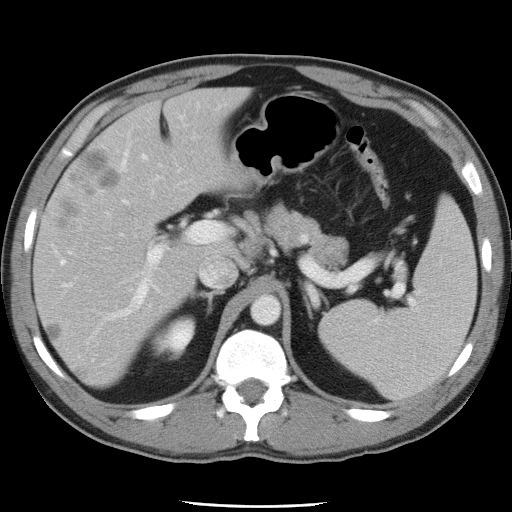 Liver; CT
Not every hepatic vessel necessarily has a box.
hepatic vessel: 61,261,65,264; 123,200,127,202; 123,162,124,165; 63,284,70,286; 187,221,223,242; 202,266,221,284; 107,246,165,318; 143,156,144,157